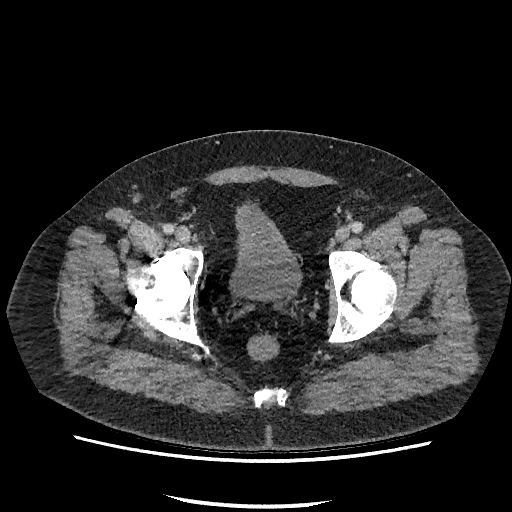

Computed tomography. Lower abdomen. 512x512.

Urinary bladder: bounding box bbox=[229, 200, 302, 302].